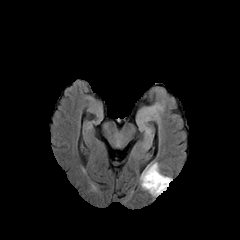
FLAIR MR.
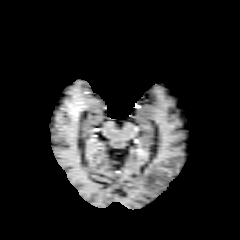
Same slice, T1-weighted MR image.
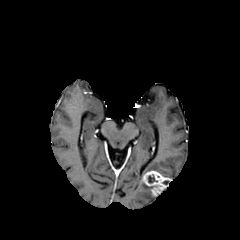
Post-contrast T1-weighted MR image of the same slice.
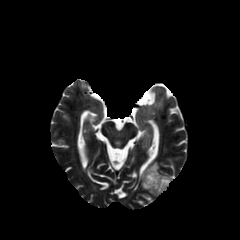
T2-weighted MR of the same slice.
240x240 px; Head
<segmentation>
  <enhancing_tumor>rect(142, 170, 172, 195)</enhancing_tumor>
  <edema>rect(138, 160, 160, 197)</edema>
</segmentation>